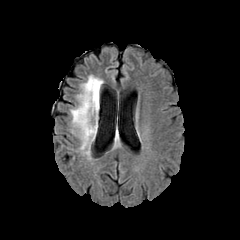
FLAIR MR image.
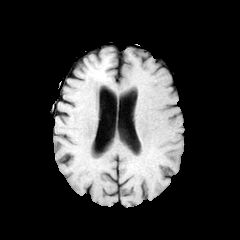
Same slice, T1-weighted MR.
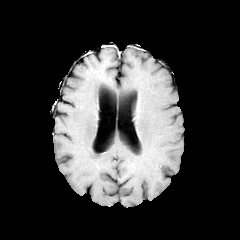
Post-contrast T1-weighted MR image of the same slice.
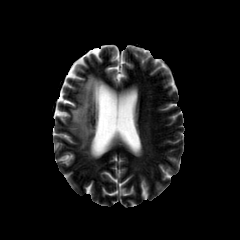
Same slice, T2-weighted MR.
Image size 240x240, Head
edema:
  - rect(70, 75, 103, 158)